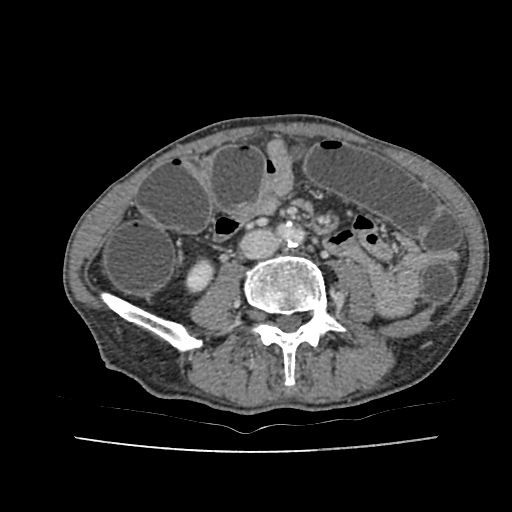

Abdomen | 512x512 px | CT
The kidney is bounded by (188, 264, 210, 288).